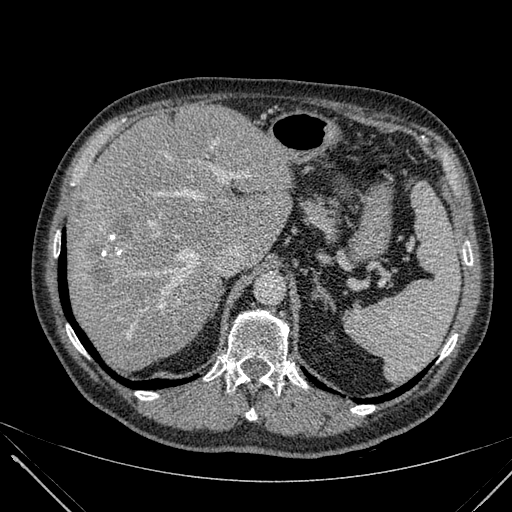 CT. Image size 512x512.
Liver at 68, 105, 293, 370.
Focal liver lesion at 92, 259, 112, 281; 113, 215, 130, 237; 89, 243, 101, 258; 77, 201, 84, 217.